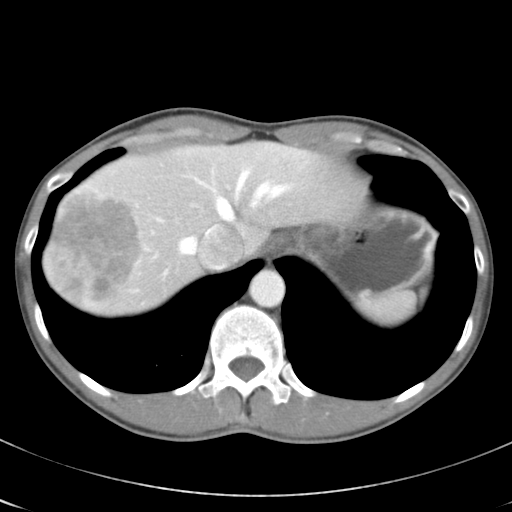 Computed tomography | Liver | 512x512 px
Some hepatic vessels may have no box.
The liver tumor is bounded by bbox(45, 189, 141, 307). 8 hepatic vessel regions are bounded by bbox(155, 254, 157, 256); bbox(236, 170, 248, 197); bbox(159, 219, 160, 220); bbox(251, 184, 285, 206); bbox(218, 199, 233, 219); bbox(196, 179, 213, 188); bbox(179, 237, 196, 253); bbox(207, 228, 212, 232).